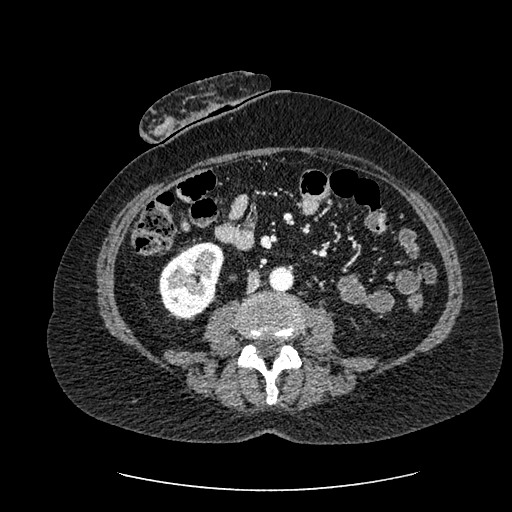 Abdomen | CT slice
The kidney is located at box(160, 243, 223, 318).